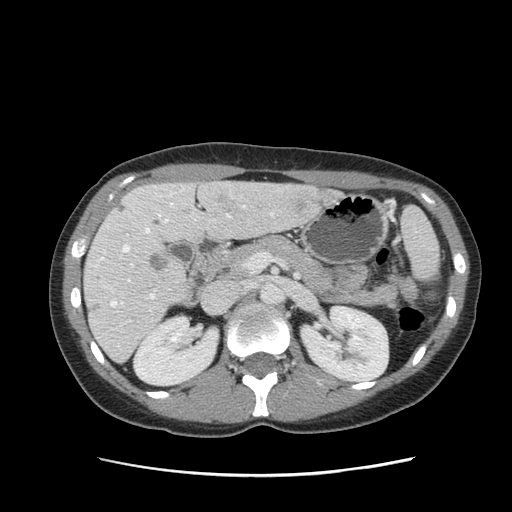
Computed tomography | Abdomen | Image size 512x512

<segmentation>
  <pancreas>[216,235,416,307]</pancreas>
</segmentation>